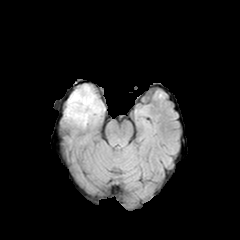
FLAIR MR image.
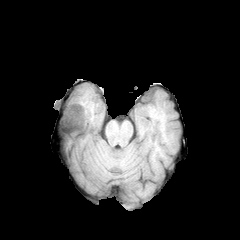
Same slice, T1-weighted MR image.
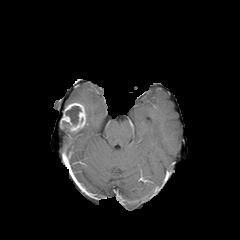
Post-contrast T1-weighted MRI.
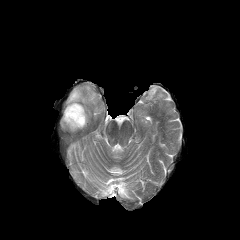
Same slice, T2-weighted MRI.
Brain
{
  "edema": [
    "bbox(67, 84, 105, 124)"
  ],
  "enhancing_tumor": [
    "bbox(60, 102, 87, 132)"
  ],
  "non-enhancing_tumor_core": [
    "bbox(66, 106, 80, 124)"
  ]
}